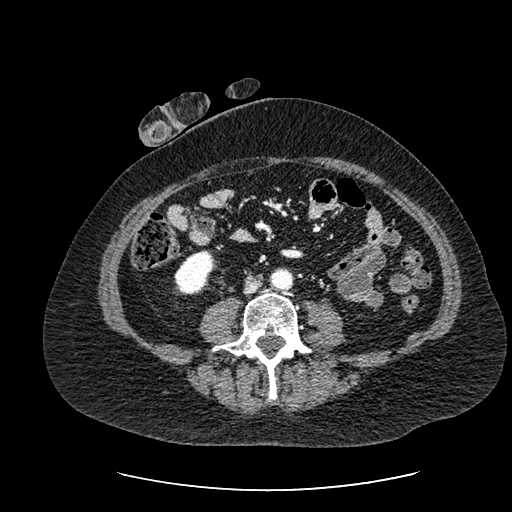

CT scan slice.

The kidney is bounded by (left=175, top=251, right=212, bottom=293).